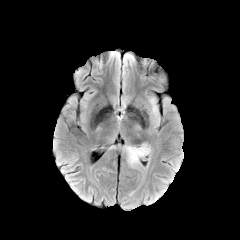
FLAIR MRI.
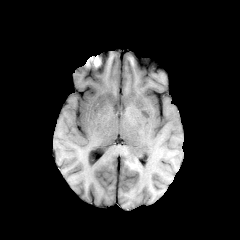
T1-weighted MR of the same slice.
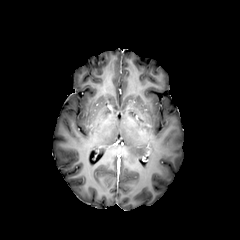
Post-contrast T1-weighted magnetic resonance.
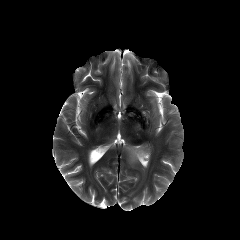
T2-weighted MR image.
Edema: bounding box (left=149, top=97, right=160, bottom=125), (left=124, top=143, right=151, bottom=164).